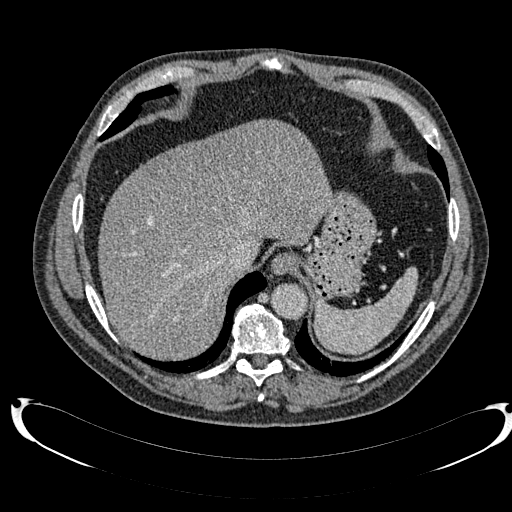
CT image. Liver. The liver appears at l=99, t=120, r=330, b=359. The liver lesion lies within l=140, t=127, r=260, b=219.